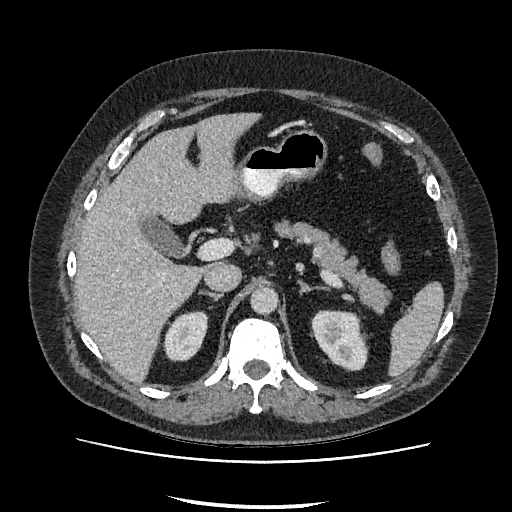

CT | 512x512
liver:
  - box(76, 113, 260, 381)
kidney:
  - box(166, 313, 206, 359)
  - box(313, 312, 365, 369)